Slice index 57 | 240x240 | Brain | Field of view 240x240 mm
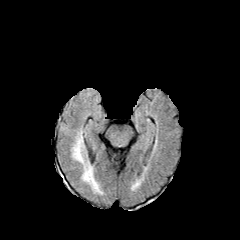
FLAIR magnetic resonance.
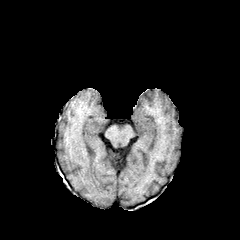
T1-weighted MR image.
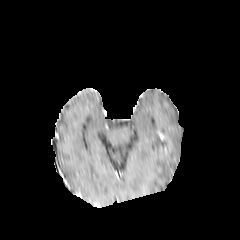
Same slice, post-contrast T1-weighted MRI.
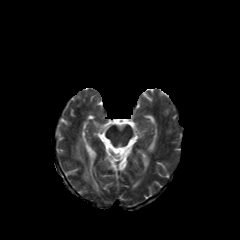
Same slice, T2-weighted MR image.
<segmentation>
  <edema>left=72, top=132, right=103, bottom=193</edema>
</segmentation>